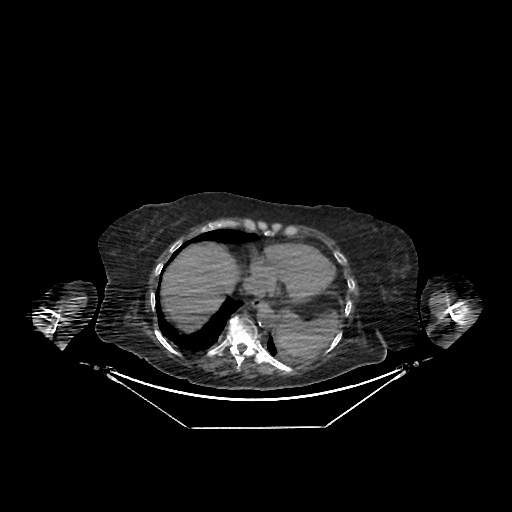
Abdomen. Image size 512x512. CT slice.

The liver is at 160:241:248:332.